FLAIR MR image.
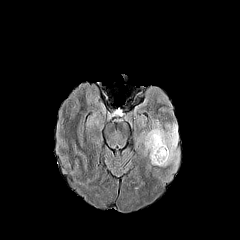
T1-weighted MR.
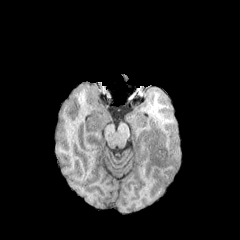
Post-contrast T1-weighted MR image.
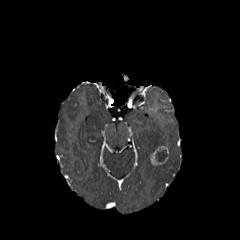
T2-weighted MRI.
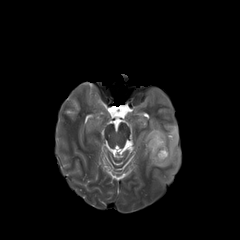
Head. 240x240.
Annotated regions:
* edema: <box>140,119,179,167</box>
* enhancing tumor: <box>150,145,169,165</box>
* non-enhancing tumor core: <box>156,149,167,163</box>